Computed tomography | Liver
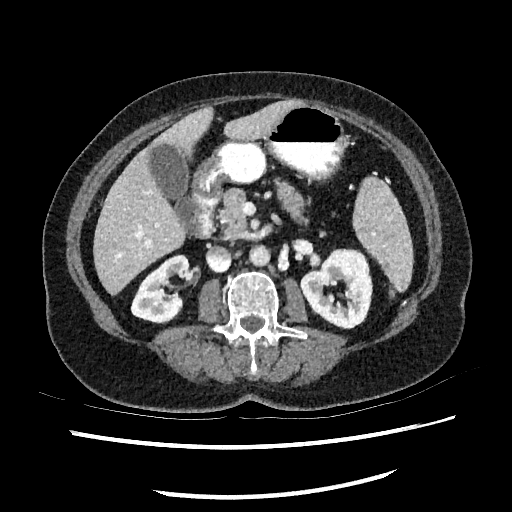
2 kidney regions appear at [301, 250, 371, 327], [131, 256, 189, 321]. 2 liver regions are bounded by [223, 99, 296, 139], [95, 106, 213, 293].